CT image, Slice 305 of 461
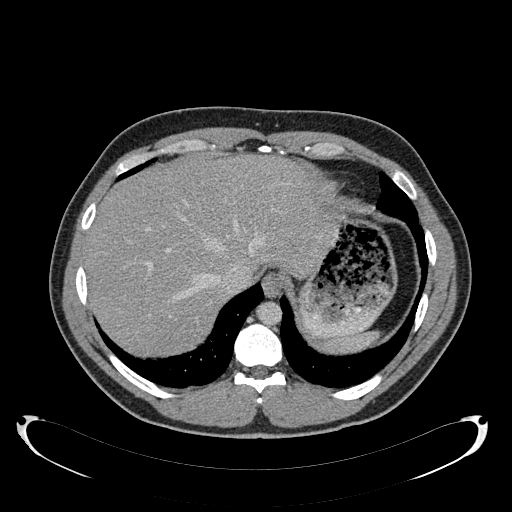 The liver is bounded by x1=84 y1=156 x2=336 y2=354.